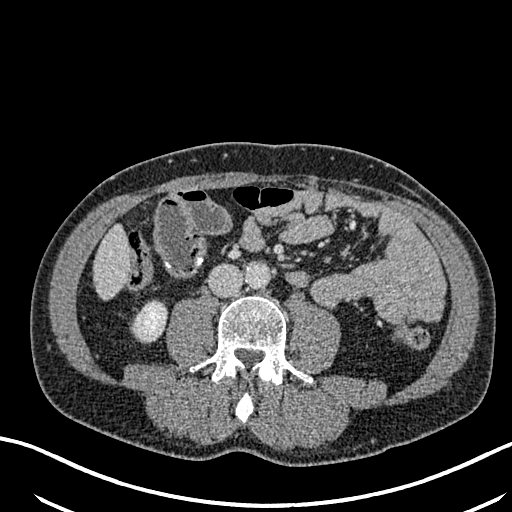

Abdomen; CT scan slice

The liver is at x1=95, y1=224, x2=128, y2=298. The kidney lies within x1=134, y1=302, x2=166, y2=341.